Slice 69 of 155 | Brain
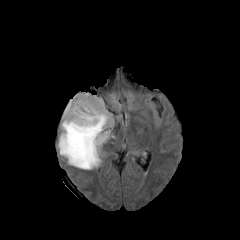
FLAIR MRI.
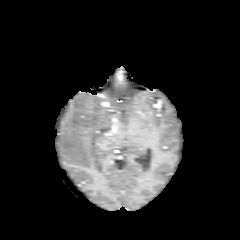
Same slice, T1-weighted MRI.
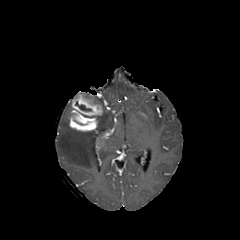
Post-contrast T1-weighted MR image of the same slice.
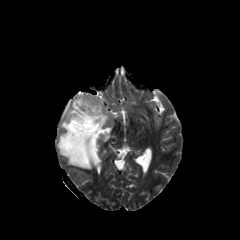
T2-weighted MR.
edema:
  - l=58, t=96, r=114, b=169
enhancing_tumor:
  - l=68, t=93, r=102, b=130
non-enhancing_tumor_core:
  - l=76, t=102, r=90, b=111